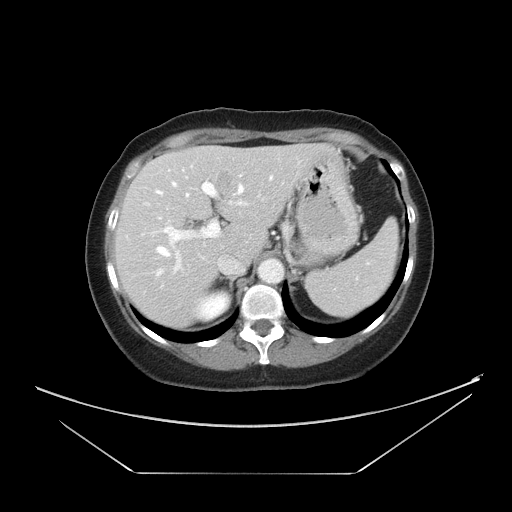
CT slice
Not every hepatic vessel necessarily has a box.
<segmentation partial="true">
  <hepatic_vessel shown="15" total="18">bbox(172, 182, 175, 185); bbox(227, 201, 231, 204); bbox(238, 201, 246, 204); bbox(159, 226, 191, 243); bbox(202, 182, 215, 195); bbox(143, 202, 148, 205); bbox(234, 185, 243, 194); bbox(156, 246, 169, 256); bbox(156, 269, 162, 274); bbox(174, 252, 180, 271); bbox(151, 232, 155, 234); bbox(201, 219, 219, 237); bbox(156, 190, 162, 194); bbox(270, 176, 272, 179); bbox(218, 258, 243, 273)</hepatic_vessel>
  <liver_tumor>bbox(216, 171, 237, 195)</liver_tumor>
</segmentation>